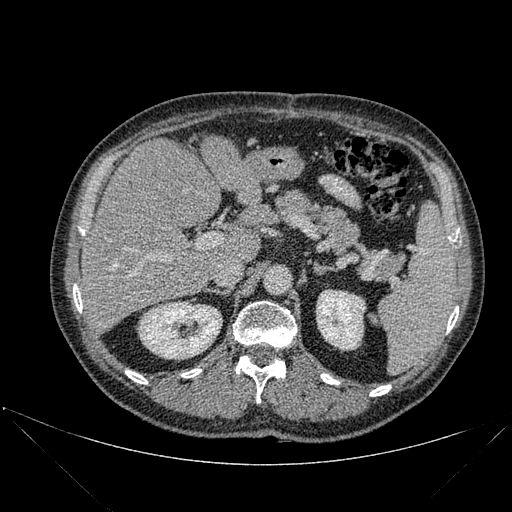

CT
Bone: [181, 369, 201, 377], [448, 228, 459, 242], [320, 374, 339, 384], [233, 301, 296, 348], [447, 306, 458, 333], [370, 385, 391, 396], [73, 284, 82, 312], [125, 370, 147, 384], [235, 356, 285, 402].
Liver: [237, 181, 261, 223], [234, 229, 260, 262], [201, 135, 248, 190], [79, 139, 222, 334].
Kidney: [139, 302, 221, 358], [316, 290, 365, 349].